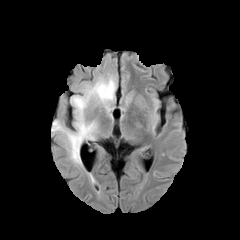
FLAIR magnetic resonance.
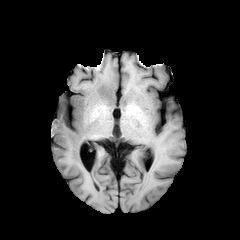
T1-weighted magnetic resonance.
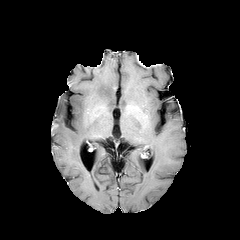
Post-contrast T1-weighted MRI.
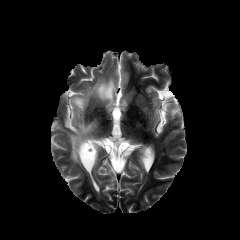
T2-weighted magnetic resonance.
Image size 240x240. Head.
Segmented structures:
• edema: bbox=[52, 74, 117, 169]